Cardiac | MR 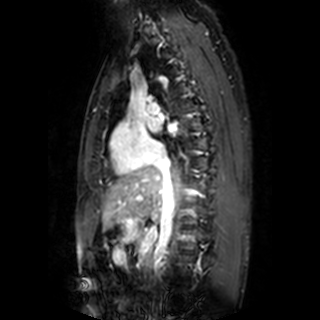 2 left atrium regions are located at [x1=146, y1=117, x2=160, y2=132], [x1=168, y1=123, x2=176, y2=133].